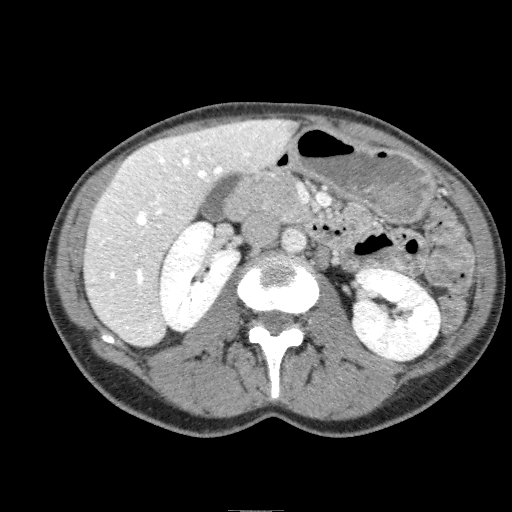 CT image | 512x512
<segmentation>
  <kidney>[x1=353, y1=269, x2=439, y2=360], [x1=159, y1=222, x2=238, y2=330]</kidney>
  <liver>[x1=82, y1=119, x2=293, y2=346]</liver>
  <liver_lesion>[x1=286, y1=120, x2=298, y2=133]</liver_lesion>
</segmentation>